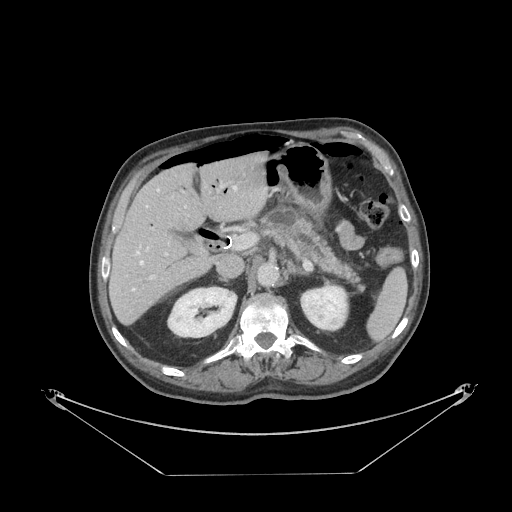 CT scan slice
The pancreas is located at x1=263 y1=208 x2=363 y2=289.